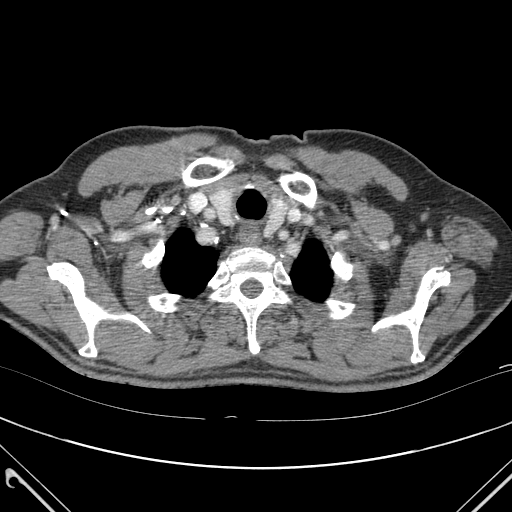
CT scan slice. Image size 512x512. {
  "bone": [
    "left=47, top=263, right=149, bottom=356",
    "left=327, top=300, right=354, bottom=318",
    "left=182, top=157, right=233, bottom=186",
    "left=279, top=172, right=316, bottom=207",
    "left=149, top=294, right=179, bottom=312",
    "left=331, top=252, right=352, bottom=279",
    "left=142, top=240, right=164, bottom=267",
    "left=372, top=267, right=449, bottom=362",
    "left=162, top=207, right=172, bottom=212",
    "left=208, top=248, right=290, bottom=353"
  ],
  "lung": [
    "left=161, top=228, right=218, bottom=296",
    "left=290, top=239, right=332, bottom=301"
  ]
}